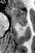

Hippocampus. MRI.

Anterior hippocampus: bounding box 13 7 26 23.
Posterior hippocampus: bounding box 20 24 25 26.